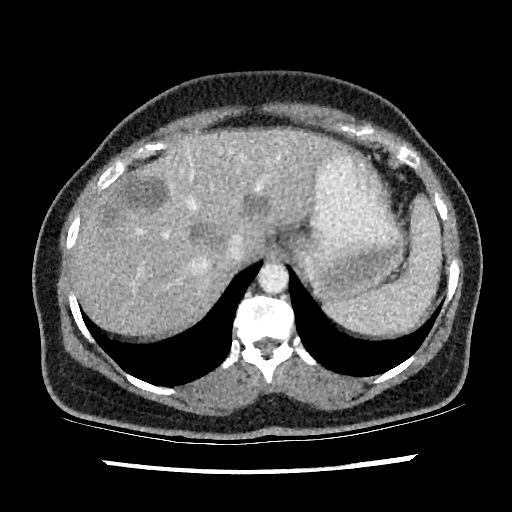
CT image | Liver
{"liver_lesion": ["[190, 225, 217, 242]", "[244, 193, 267, 214]", "[101, 173, 164, 224]"], "liver": ["[74, 130, 350, 334]"]}